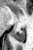
Magnetic resonance.

{"posterior_hippocampus": ["box(13, 29, 24, 41)"]}